CT scan slice. 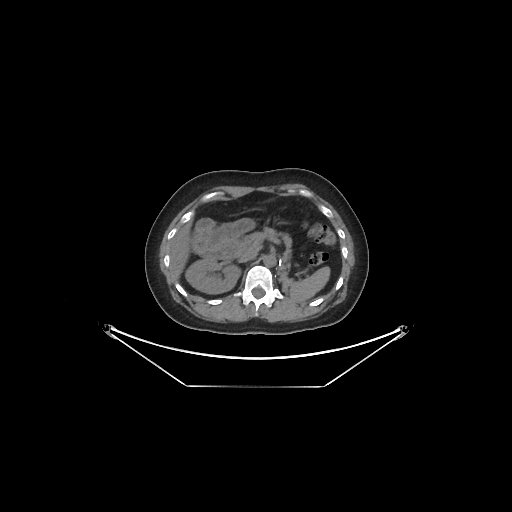
The liver is at [164,217,192,280]. The kidney appears at [186,256,239,293].